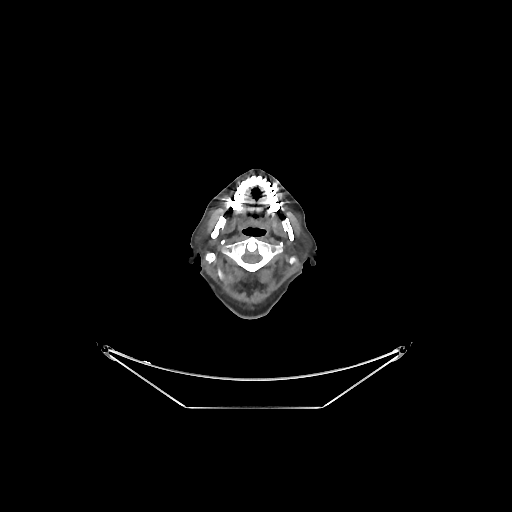
512x512 | CT
bone:
  - rect(206, 253, 215, 263)
  - rect(230, 176, 283, 215)
  - rect(211, 213, 225, 238)
  - rect(221, 237, 282, 271)
  - rect(282, 213, 293, 240)